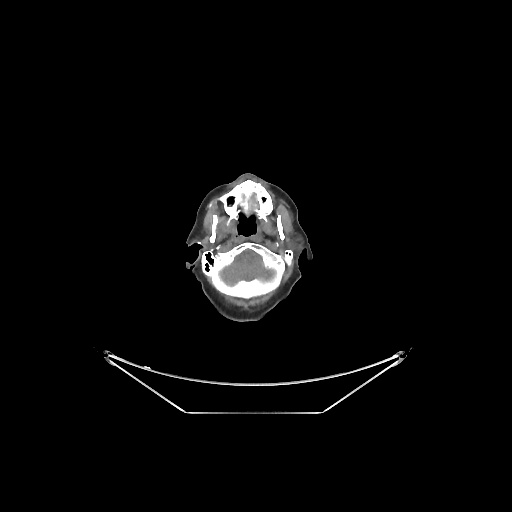

Computed tomography, Brain

Segmented structures:
* brain: (219, 248, 275, 286)